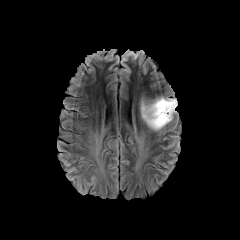
FLAIR magnetic resonance.
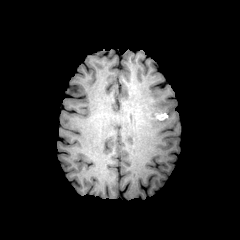
Same slice, T1-weighted MRI.
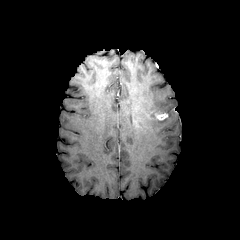
Post-contrast T1-weighted MRI.
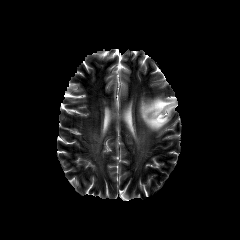
T2-weighted MRI.
{
  "edema": [
    "region(139, 96, 177, 131)"
  ],
  "enhancing_tumor": [
    "region(157, 113, 167, 119)"
  ]
}